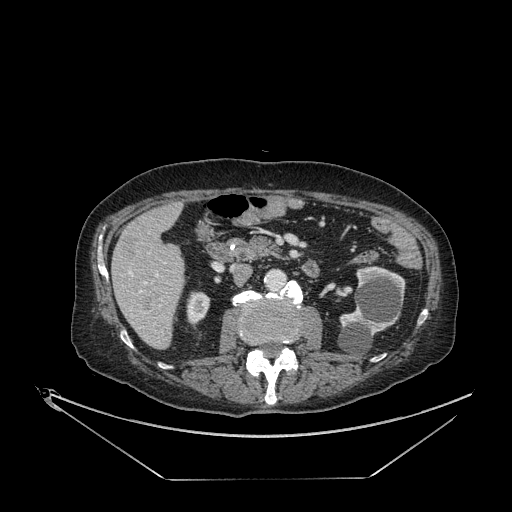

CT scan slice
Kidney: box=[357, 266, 404, 296]; box=[325, 283, 334, 290]; box=[187, 293, 209, 323]; box=[336, 287, 351, 295]; box=[340, 306, 397, 334].
Liver: box=[112, 203, 184, 349].
Focal liver lesion: box=[123, 238, 135, 257].